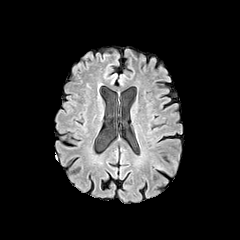
FLAIR MR image.
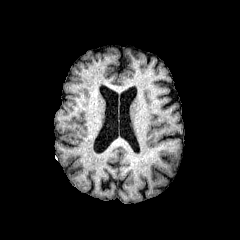
T1-weighted MRI.
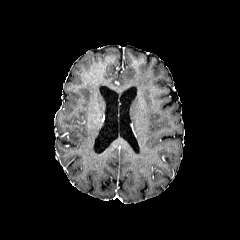
Same slice, post-contrast T1-weighted MR image.
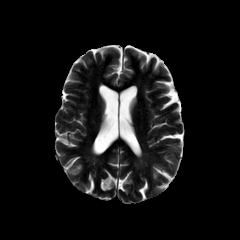
Same slice, T2-weighted MRI.
Brain
{"edema": [{"x1": 150, "y1": 156, "x2": 165, "y2": 171}]}